Abdomen | CT scan slice
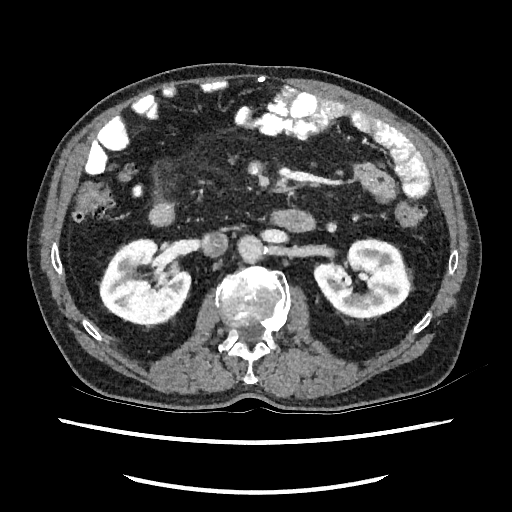 kidney: {"x1": 314, "y1": 239, "x2": 411, "y2": 319}, {"x1": 100, "y1": 239, "x2": 190, "y2": 327}